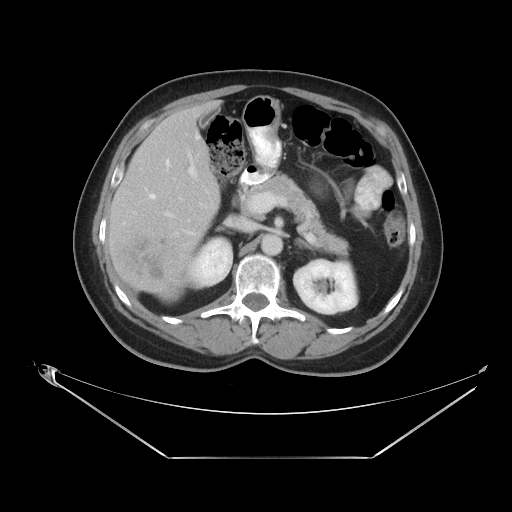 Computed tomography.
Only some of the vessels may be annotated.
liver_tumor:
  - 112:231:186:294
hepatic_vessel:
  - 188:154:197:180